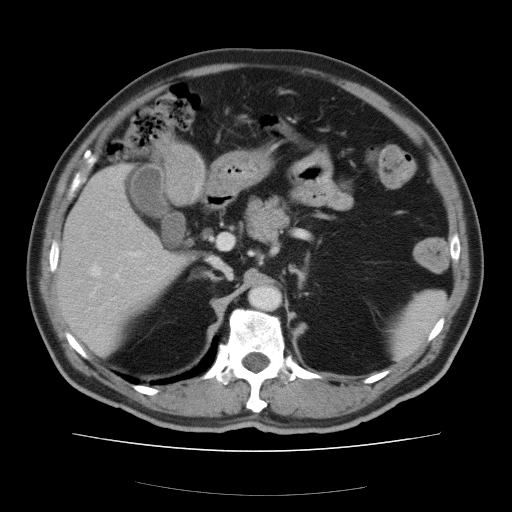
CT image, Abdomen
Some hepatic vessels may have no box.
Liver tumor: bounding box rect(171, 146, 199, 195).
Hepatic vessel: bounding box rect(91, 292, 92, 294); rect(91, 265, 98, 274); rect(114, 274, 117, 276).